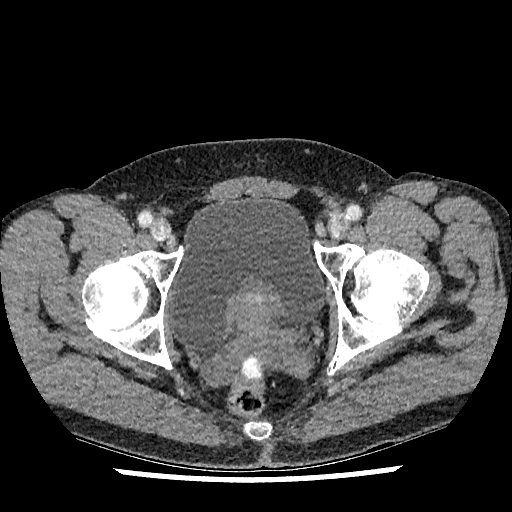
Image size 512x512 | CT scan slice
urinary bladder: region(169, 198, 326, 351)